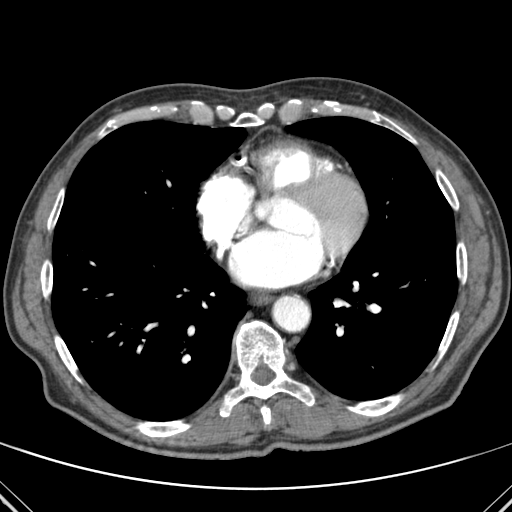

Image size 512x512. CT slice.

{"lung": ["x1=52, y1=120, x2=246, y2=420", "x1=285, y1=116, x2=457, y2=399"], "bone": ["x1=457, y1=242, x2=467, y2=283", "x1=231, y1=113, x2=263, y2=126", "x1=347, y1=395, x2=402, y2=416", "x1=55, y1=336, x2=80, y2=381", "x1=261, y1=405, x2=270, y2=424", "x1=40, y1=260, x2=52, y2=297", "x1=136, y1=421, x2=190, y2=437", "x1=323, y1=101, x2=340, y2=111", "x1=367, y1=111, x2=416, y2=143", "x1=100, y1=119, x2=117, y2=133", "x1=47, y1=189, x2=63, y2=229", "x1=439, y1=312, x2=458, y2=358", "x1=436, y1=170, x2=458, y2=209", "x1=219, y1=321, x2=314, y2=416"]}